FLAIR magnetic resonance.
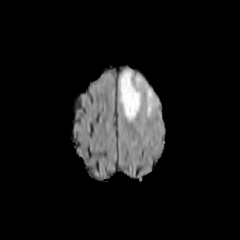
T1-weighted MR.
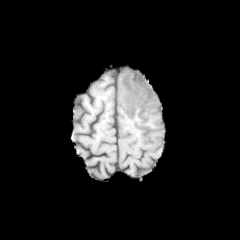
Post-contrast T1-weighted magnetic resonance.
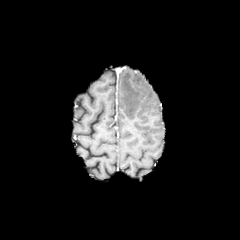
T2-weighted MR image.
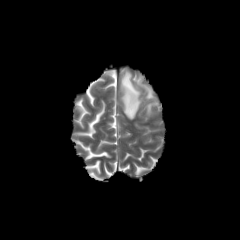
Head
{"edema": ["x1=146, y1=89, x2=152, y2=99", "x1=120, y1=71, x2=143, y2=120"]}